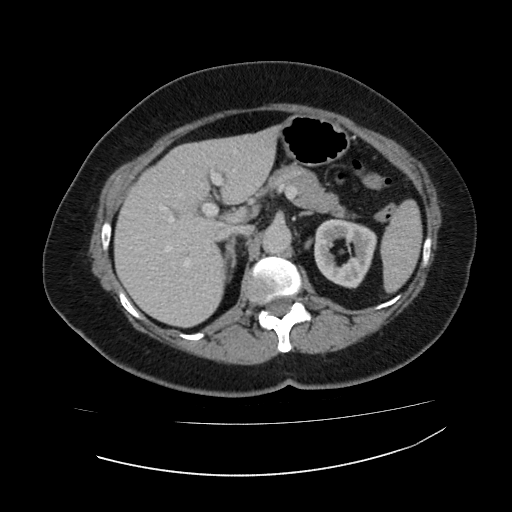

Computed tomography; Image size 512x512
The liver is located at l=115, t=126, r=278, b=326. The kidney is located at l=314, t=220, r=376, b=287.